Slice 78 of 155.
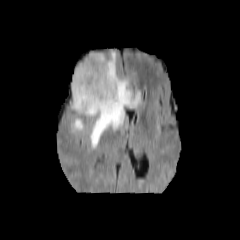
FLAIR MR image.
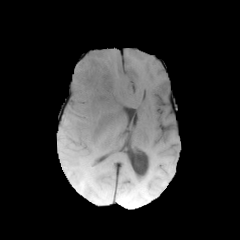
T1-weighted MRI.
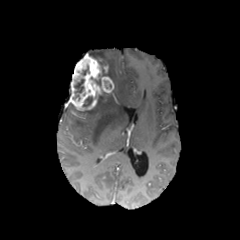
Same slice, post-contrast T1-weighted magnetic resonance.
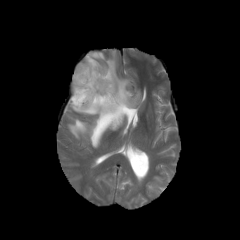
Same slice, T2-weighted MRI.
{
  "enhancing_tumor": [
    "(68,52,114,111)"
  ],
  "edema": [
    "(69,117,85,135)",
    "(81,51,141,147)"
  ],
  "non-enhancing_tumor_core": [
    "(83,97,91,106)",
    "(73,79,84,98)",
    "(79,51,115,113)"
  ]
}